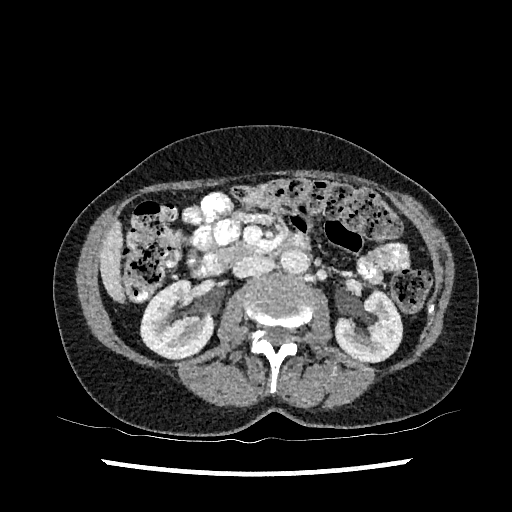

CT scan slice | 512x512 px
Kidney: box=[336, 292, 401, 361]; box=[141, 281, 212, 358].
Liver: box=[100, 223, 122, 299].